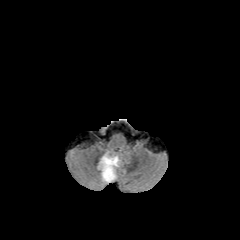
FLAIR magnetic resonance.
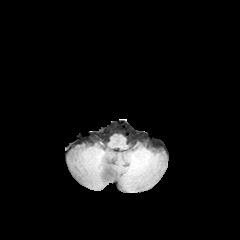
T1-weighted MR.
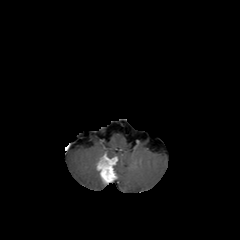
Post-contrast T1-weighted MRI.
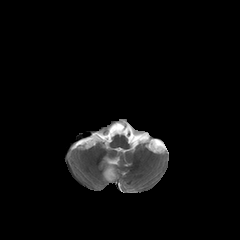
T2-weighted magnetic resonance.
Head
enhancing tumor: <box>102,157,113,178</box> | non-enhancing tumor core: <box>98,156,115,183</box>